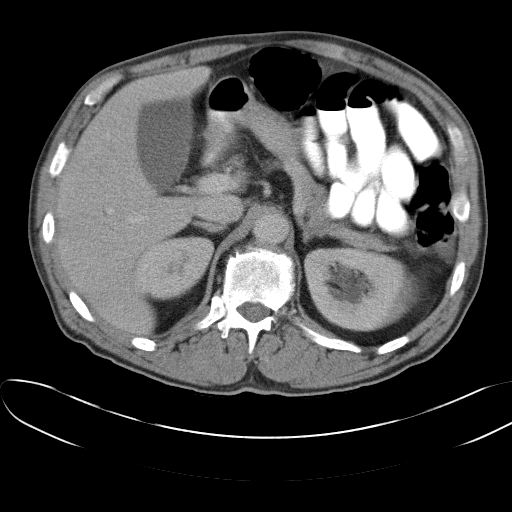 CT scan slice.
The spleen lies within box=[396, 284, 419, 313].